Slice 41 of 85, Abdomen, Field of view 400x400 mm, CT slice

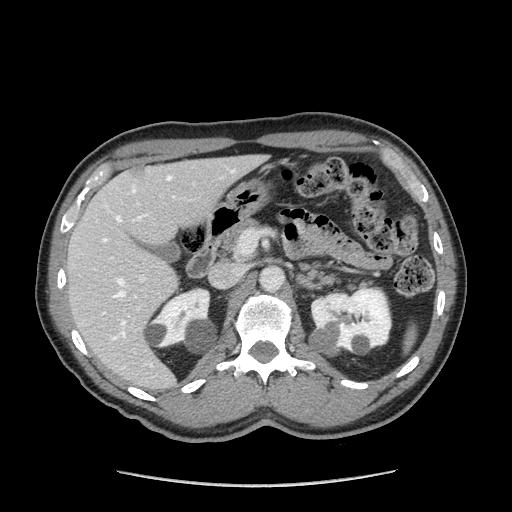
Pancreas — region(222, 221, 253, 250).